32x54 px | Medial temporal lobe | Slice 14/34 | MR
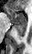 Posterior hippocampus: (15,24,26,38).
Anterior hippocampus: (7,7,27,24).